Image width 320 mm, Image size 512x512, CT slice

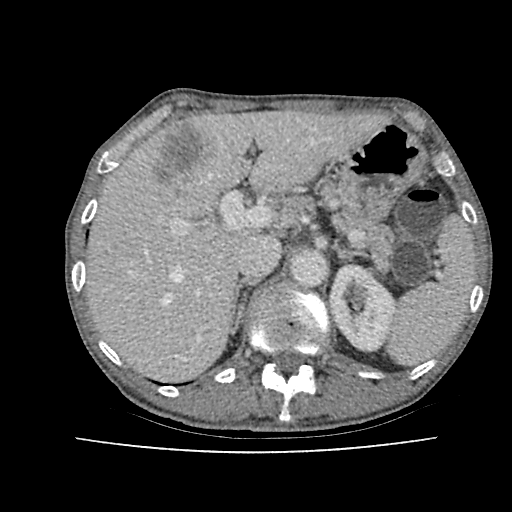
Annotated regions:
• kidney: left=330, top=268, right=394, bottom=349
• focal liver lesion: left=150, top=123, right=208, bottom=182
• liver: left=89, top=111, right=379, bottom=379